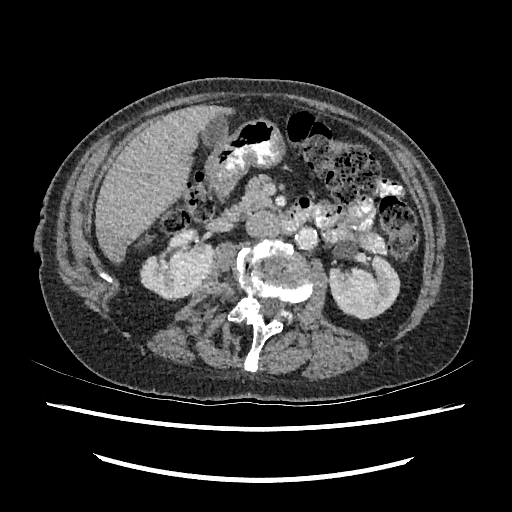 512x512 px; CT
liver: {"x1": 97, "y1": 105, "x2": 229, "y2": 263} | focal liver lesion: {"x1": 108, "y1": 232, "x2": 129, "y2": 250} | kidney: {"x1": 141, "y1": 245, "x2": 214, "y2": 298}, {"x1": 329, "y1": 253, "x2": 399, "y2": 318}